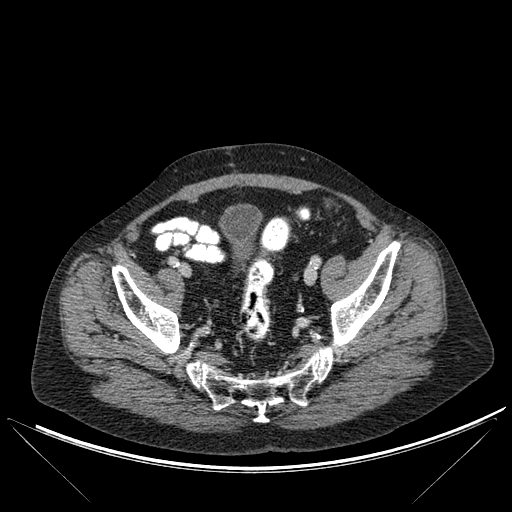

Image size 512x512; CT image
Bone: bounding box 112:265:179:353, 186:241:400:422.